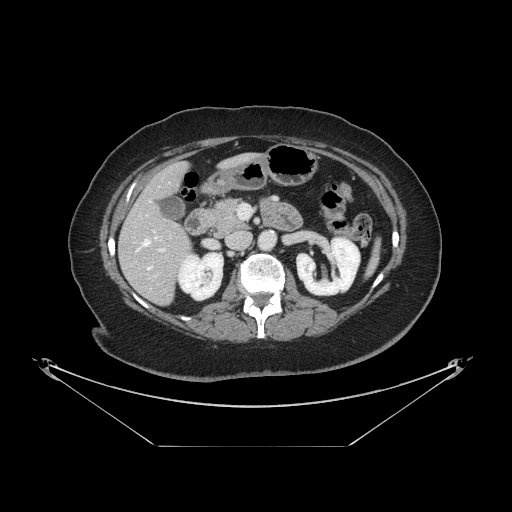 CT slice; 512x512
<segmentation>
  <pancreas>{"x1": 204, "y1": 199, "x2": 247, "y2": 238}</pancreas>
</segmentation>